240x240 px; Brain
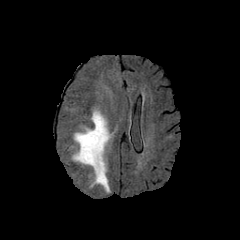
FLAIR magnetic resonance.
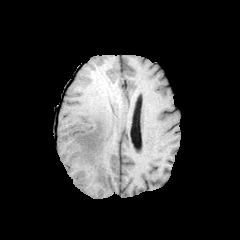
Same slice, T1-weighted MR image.
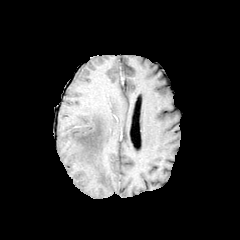
Post-contrast T1-weighted MRI.
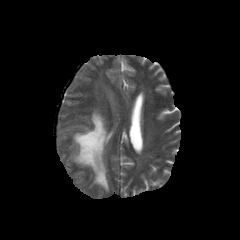
T2-weighted MR.
Edema: 69,109,111,191.